Liver; Slice 91 of 138; CT
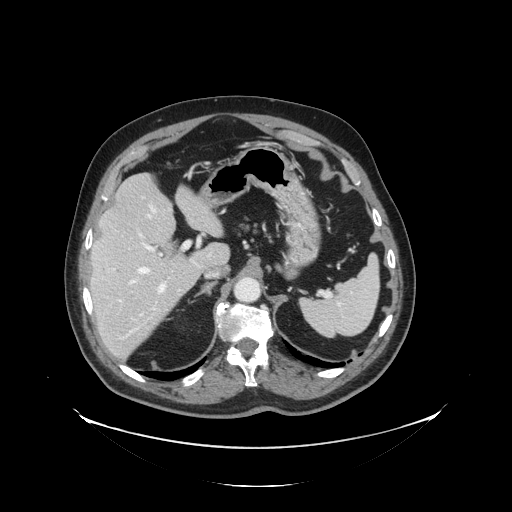
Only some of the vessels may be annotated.
13 hepatic vessel regions appear at 149,204,154,212; 129,280,135,284; 118,300,121,302; 158,283,166,293; 153,306,155,310; 142,197,144,198; 137,319,138,320; 144,245,156,251; 160,253,162,256; 120,329,137,338; 148,214,151,217; 140,314,142,315; 138,267,150,274.